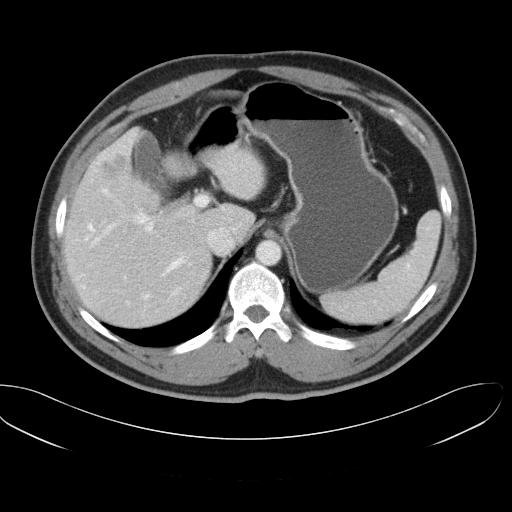 Abdomen | CT slice
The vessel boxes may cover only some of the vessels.
The principal 15 hepatic vessel regions (of 21) appear at left=171, top=287, right=179, bottom=294; left=133, top=209, right=152, bottom=231; left=85, top=235, right=89, bottom=240; left=90, top=224, right=114, bottom=247; left=109, top=153, right=114, bottom=155; left=102, top=189, right=107, bottom=194; left=88, top=223, right=93, bottom=231; left=141, top=294, right=150, bottom=298; left=124, top=133, right=134, bottom=146; left=75, top=274, right=84, bottom=279; left=161, top=253, right=185, bottom=275; left=116, top=144, right=128, bottom=152; left=197, top=196, right=207, bottom=206; left=90, top=169, right=96, bottom=174; left=231, top=165, right=236, bottom=168. The liver tumor appears at left=96, top=151, right=128, bottom=181.